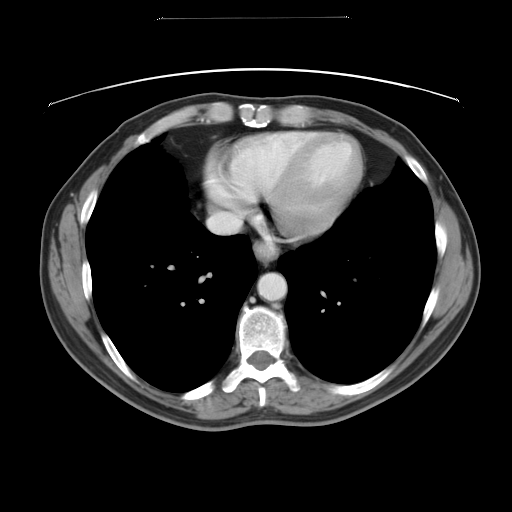
Abdomen. CT scan slice. 512x512.
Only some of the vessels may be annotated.
The hepatic vessel appears at 212 213 240 231.